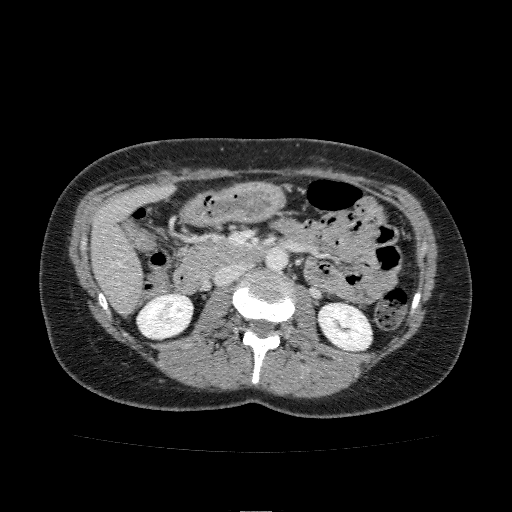

Abdomen; CT slice; Image size 512x512

Liver = rect(90, 185, 173, 312).
Kidney = rect(319, 303, 371, 350); rect(137, 294, 192, 338).